CT.
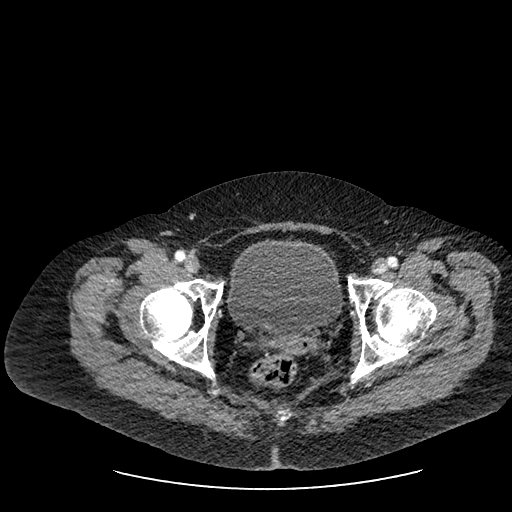
Urinary bladder: x1=227 y1=241 x2=342 y2=337.